Field of view 489x489 mm. CT scan slice. 512x512 px.
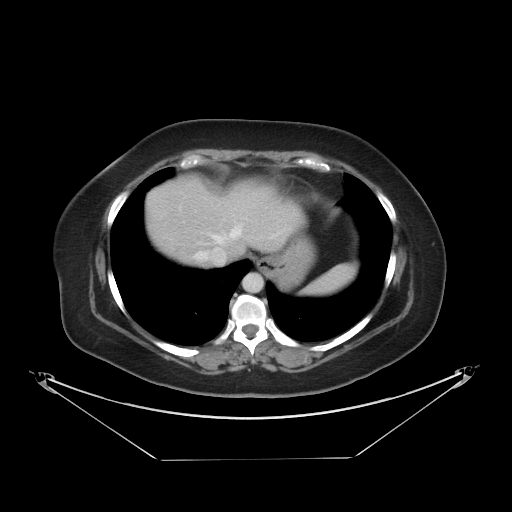

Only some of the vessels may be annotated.
Hepatic vessel: bounding box (208, 233, 221, 242), (225, 224, 241, 240), (195, 252, 207, 258).